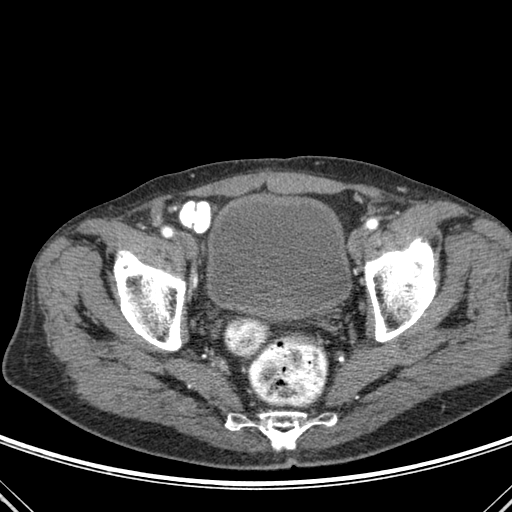 CT scan slice | Lower abdomen
bone: region(225, 413, 255, 430); region(257, 411, 336, 449); region(364, 237, 436, 341); region(114, 250, 185, 350) | urinary bladder: region(203, 199, 351, 312)